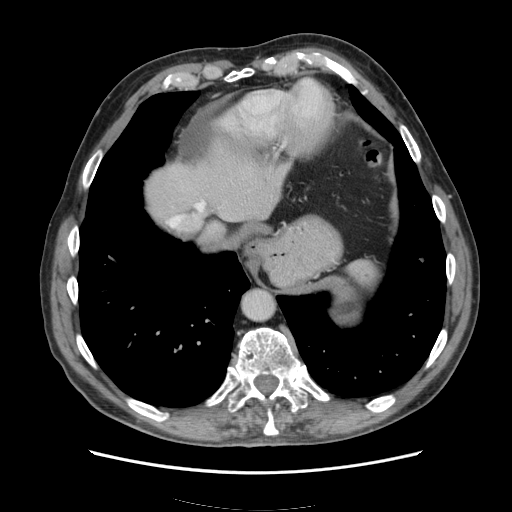 CT scan slice; Image size 512x512
The spleen is located at <bbox>347, 261, 383, 301</bbox>.